Computed tomography; Slice 21 of 144

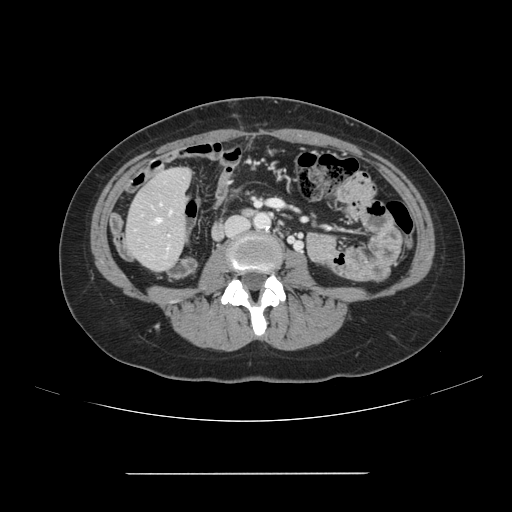
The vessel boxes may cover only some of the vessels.
2 hepatic vessel regions appear at bbox=[156, 218, 160, 222]; bbox=[170, 211, 171, 213].